Computed tomography.

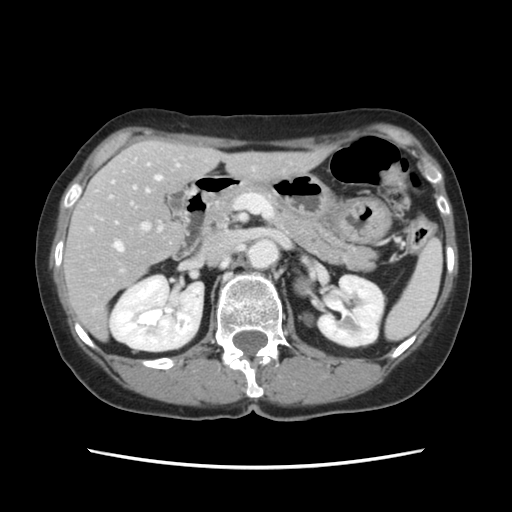
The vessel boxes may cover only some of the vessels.
Hepatic vessel — {"x1": 146, "y1": 190, "x2": 148, "y2": 192}, {"x1": 133, "y1": 186, "x2": 135, "y2": 188}, {"x1": 141, "y1": 224, "x2": 148, "y2": 229}, {"x1": 155, "y1": 176, "x2": 161, "y2": 180}, {"x1": 114, "y1": 242, "x2": 122, "y2": 250}, {"x1": 176, "y1": 164, "x2": 178, "y2": 166}, {"x1": 110, "y1": 196, "x2": 111, "y2": 198}, {"x1": 158, "y1": 227, "x2": 160, "y2": 230}.